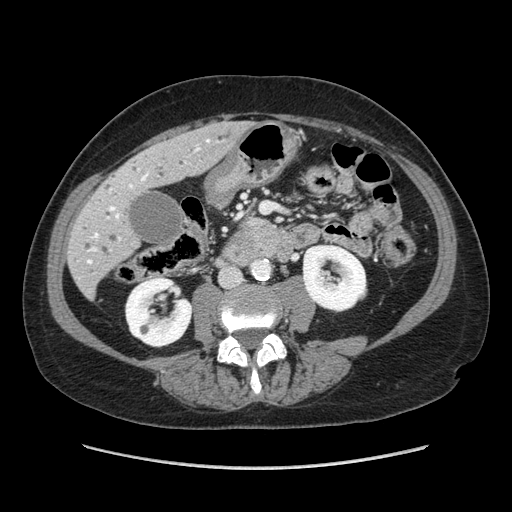 512x512 | CT slice
Pancreatic tumor = (234,231,251,249).
Pancreas = (231,214,277,256).